Slice index 563; CT scan slice

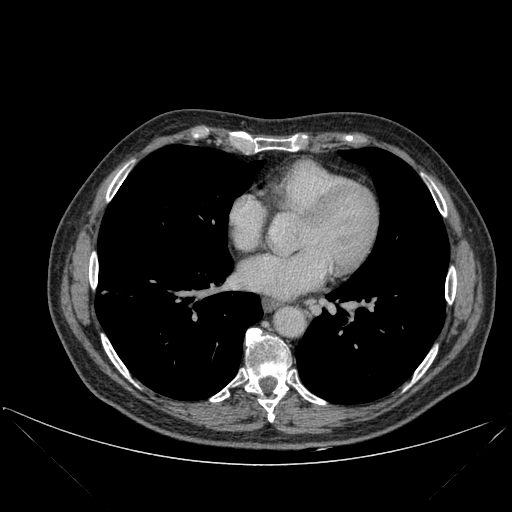

2 lung regions appear at 296,147,449,403; 95,145,263,400. 8 bone regions are bounded by 210,328,325,422; 430,183,446,216; 89,252,97,288; 101,334,130,378; 412,347,437,382; 445,267,456,303; 106,166,127,200; 254,135,296,151.